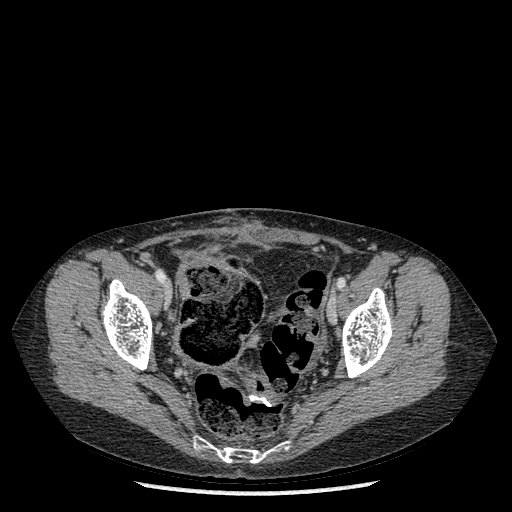 512x512 px; Computed tomography
<segmentation>
  <bone>342,287,393,377; 102,279,151,370; 193,435,289,463</bone>
</segmentation>